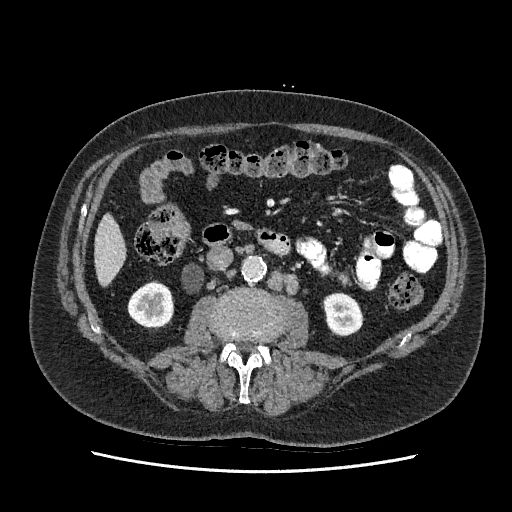

Computed tomography, Abdomen

{
  "liver": [
    "94 215 125 286"
  ],
  "kidney": [
    "128 283 172 326",
    "324 294 361 334"
  ]
}